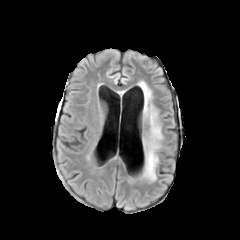
FLAIR MR image.
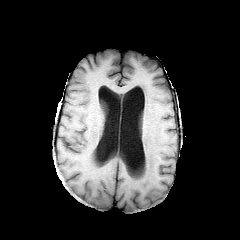
Same slice, T1-weighted MR image.
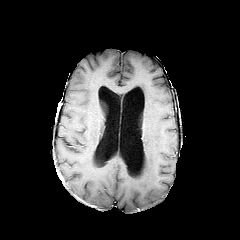
Post-contrast T1-weighted magnetic resonance of the same slice.
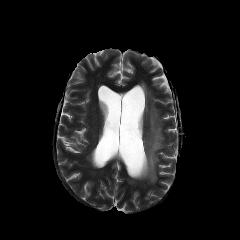
T2-weighted MR.
Head
edema:
  - bbox(138, 81, 163, 181)